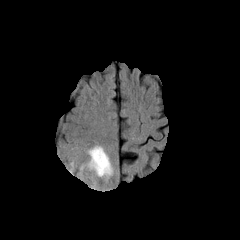
FLAIR magnetic resonance.
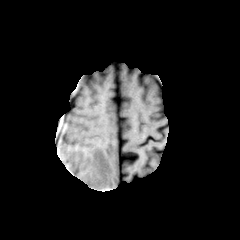
T1-weighted MRI.
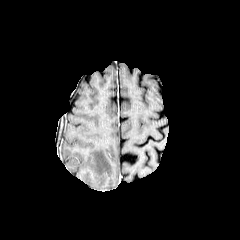
Post-contrast T1-weighted MR.
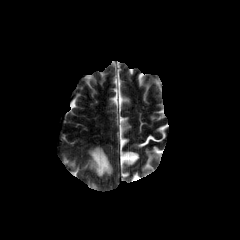
T2-weighted MR.
Brain
The edema is at (x1=86, y1=146, x2=112, y2=177).